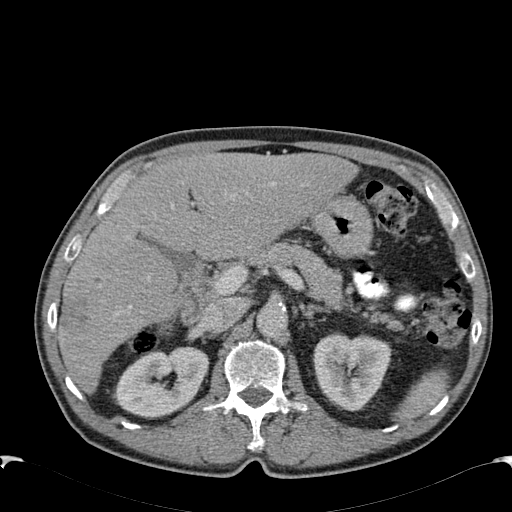 CT slice, Liver
2 kidney regions are located at <bbox>116, 348, 208, 416</bbox>, <bbox>314, 335, 390, 410</bbox>. The liver lesion is located at <bbox>60, 295, 88, 332</bbox>. The liver is located at <bbox>59, 152, 357, 392</bbox>.